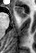
Image size 36x53. Hippocampus. MRI slice.
anterior hippocampus: [x1=14, y1=6, x2=27, y2=18]